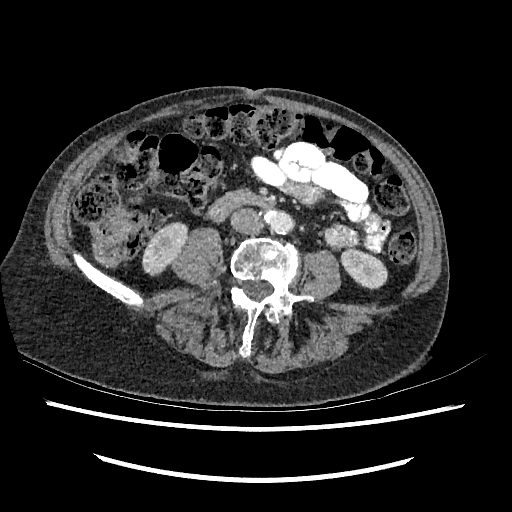

CT image.
2 kidney regions are located at rect(141, 224, 189, 272); rect(341, 249, 386, 287).